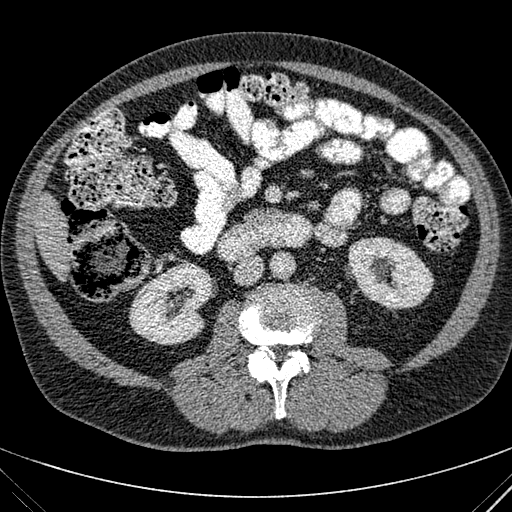
CT image
Liver = bbox=[36, 193, 66, 281].
Kidney = bbox=[129, 263, 212, 344]; bbox=[348, 238, 433, 308].